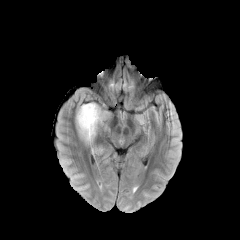
FLAIR MR image.
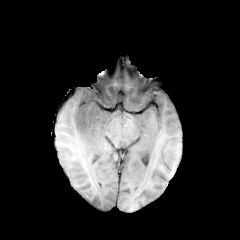
T1-weighted magnetic resonance.
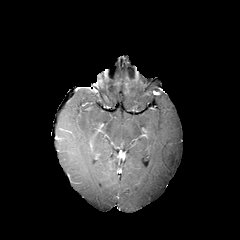
Same slice, post-contrast T1-weighted MRI.
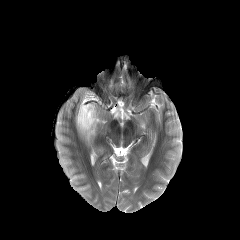
Same slice, T2-weighted magnetic resonance.
2 edema regions are located at {"x1": 174, "y1": 124, "x2": 179, "y2": 151}, {"x1": 75, "y1": 92, "x2": 105, "y2": 143}.